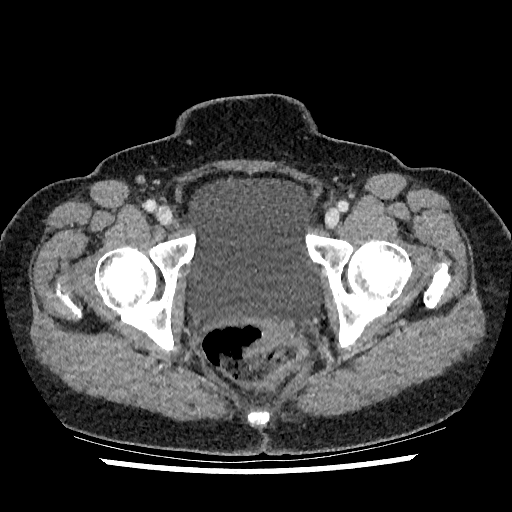

Pelvis | CT image

The urinary bladder is bounded by 186:176:325:326.